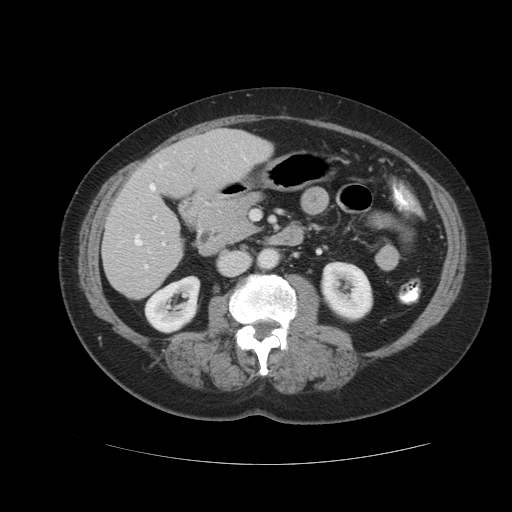
Liver; CT slice
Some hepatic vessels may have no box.
5 hepatic vessel regions are bounded by region(150, 184, 154, 189); region(135, 235, 141, 244); region(153, 216, 155, 218); region(162, 243, 164, 244); region(145, 265, 147, 267).